Abdomen. CT image. 512x512 px. Slice 74 of 148.

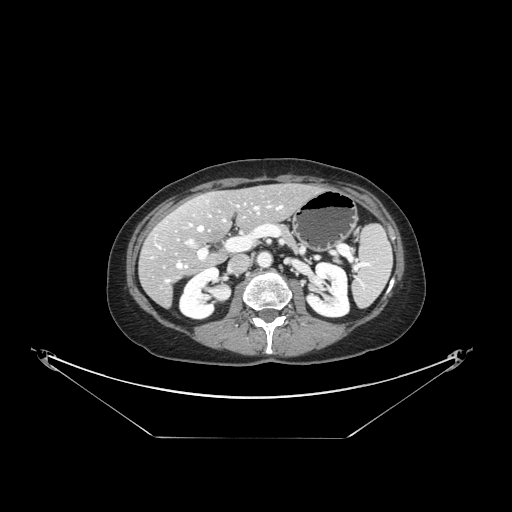 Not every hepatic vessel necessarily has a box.
Segmented structures:
* hepatic vessel: 189:239:190:241, 277:206:280:209, 198:226:202:230, 255:207:257:208